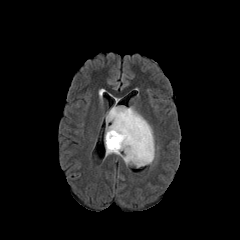
FLAIR MRI.
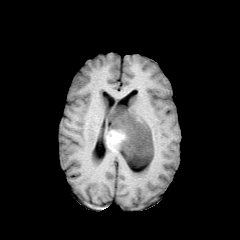
T1-weighted magnetic resonance of the same slice.
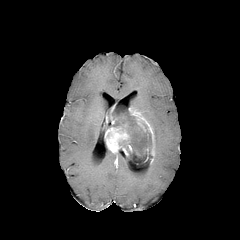
Post-contrast T1-weighted MR of the same slice.
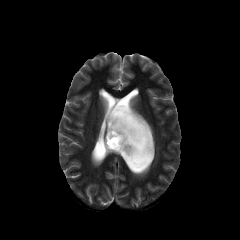
T2-weighted MR.
Head
3 enhancing tumor regions are located at x1=128 y1=107 x2=154 y2=156, x1=106 y1=104 x2=117 y2=124, x1=105 y1=123 x2=132 y2=156. 2 edema regions appear at x1=152 y1=134 x2=157 y2=159, x1=103 y1=150 x2=138 y2=168. The non-enhancing tumor core is at x1=109 y1=106 x2=152 y2=167.